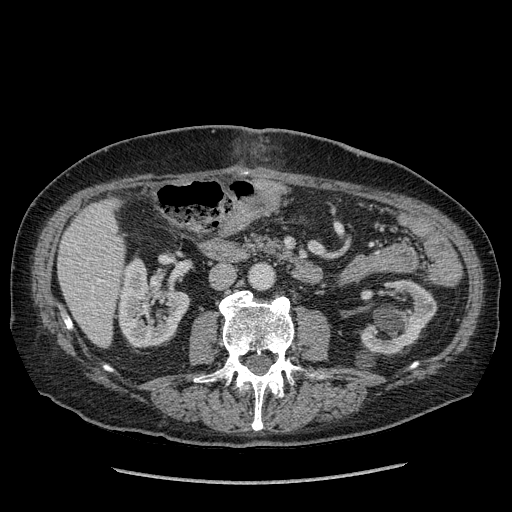
Liver | CT scan slice
The liver is bounded by [58, 199, 124, 346]. 4 kidney regions appear at [153, 287, 161, 295], [119, 259, 188, 346], [361, 280, 436, 353], [361, 290, 372, 299].